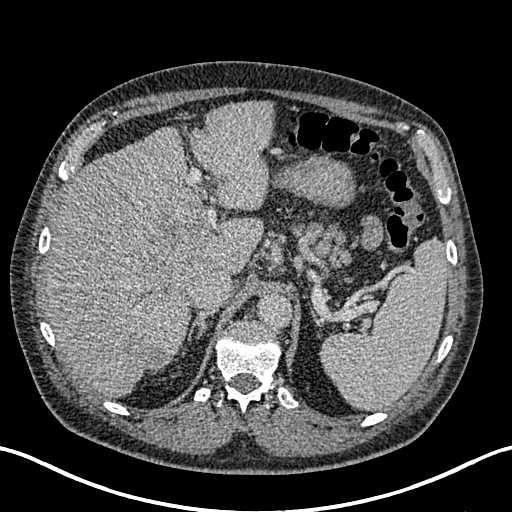
CT image
2 liver regions are bounded by rect(45, 127, 263, 396); rect(192, 102, 275, 208). 4 hepatic lesion regions appear at rect(131, 218, 205, 306); rect(248, 157, 257, 167); rect(78, 290, 95, 310); rect(122, 331, 163, 369).